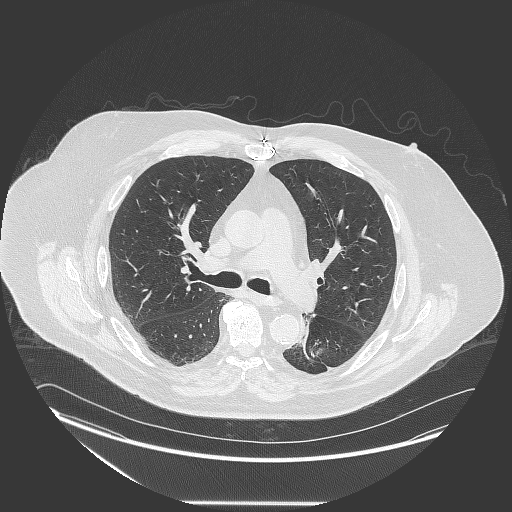
CT scan slice | Lung | 512x512
The lung tumor is bounded by box=[295, 311, 329, 362].